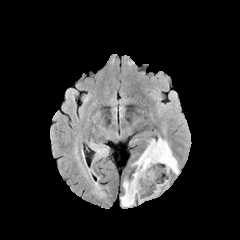
FLAIR MR.
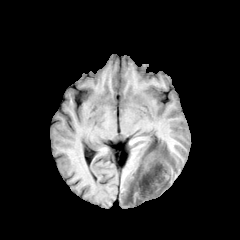
T1-weighted MR of the same slice.
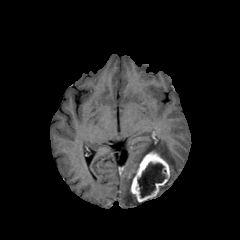
Same slice, post-contrast T1-weighted MRI.
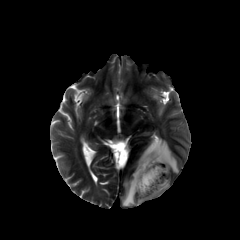
T2-weighted MRI.
edema: {"x1": 121, "y1": 180, "x2": 141, "y2": 206}, {"x1": 153, "y1": 137, "x2": 178, "y2": 173}, {"x1": 134, "y1": 139, "x2": 154, "y2": 167} | non-enhancing tumor core: {"x1": 138, "y1": 163, "x2": 166, "y2": 197} | enhancing tumor: {"x1": 130, "y1": 151, "x2": 169, "y2": 202}